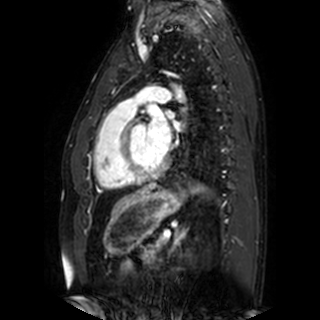

MRI slice
{"left_atrium": ["rect(166, 109, 181, 130)", "rect(146, 108, 170, 153)"]}